Slice 130 of 155
FLAIR MR image.
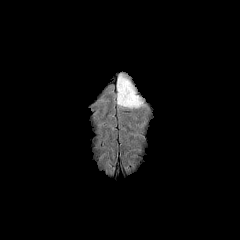
T1-weighted MR.
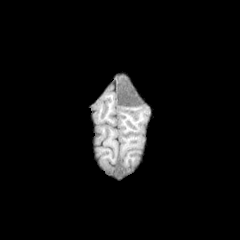
Post-contrast T1-weighted magnetic resonance.
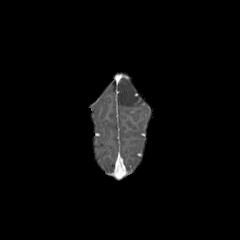
T2-weighted magnetic resonance.
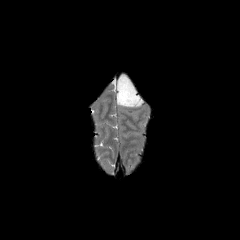
Edema at box(117, 79, 141, 107).